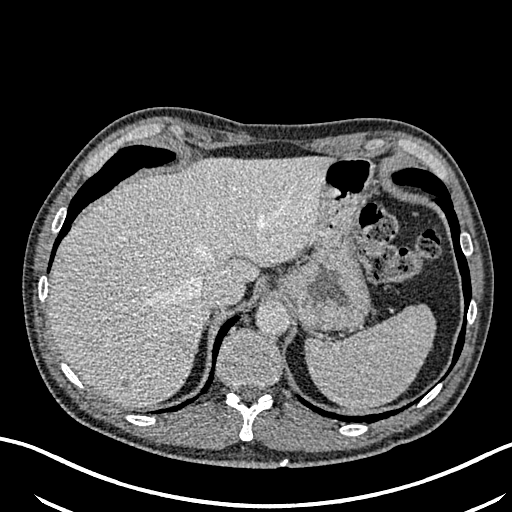
CT slice
2 hepatic lesion regions are located at bbox(167, 340, 188, 357); bbox(123, 381, 131, 390). The liver is located at bbox(47, 155, 333, 406).